CT; Slice 561 of 588

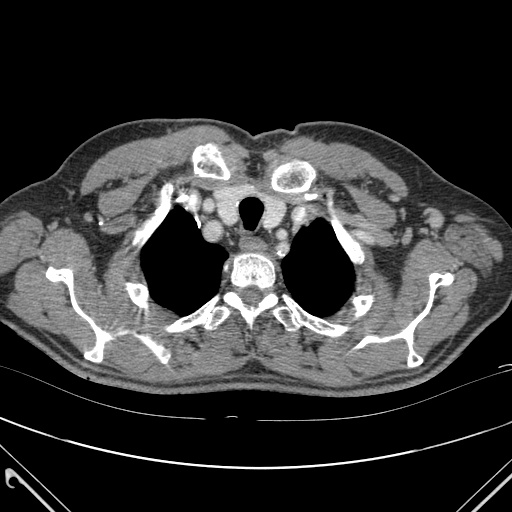
14 bone regions appear at (x1=224, y1=292, x2=277, y2=324), (x1=353, y1=295, x2=372, y2=316), (x1=332, y1=216, x2=363, y2=262), (x1=136, y1=184, x2=172, y2=243), (x1=126, y1=283, x2=147, y2=307), (x1=355, y1=273, x2=453, y2=366), (x1=305, y1=194, x2=315, y2=199), (x1=193, y1=144, x2=230, y2=179), (x1=272, y1=163, x2=315, y2=192), (x1=231, y1=254, x2=274, y2=287), (x1=46, y1=267, x2=109, y2=361), (x1=141, y1=336, x2=168, y2=363), (x1=273, y1=295, x2=347, y2=336), (x1=166, y1=297, x2=229, y2=331). 2 lung regions are bounded by (x1=141, y1=207, x2=227, y2=315), (x1=282, y1=218, x2=353, y2=316).